Slice 79/155
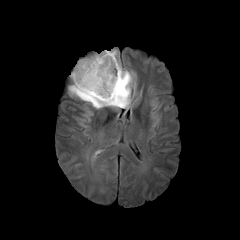
FLAIR MRI.
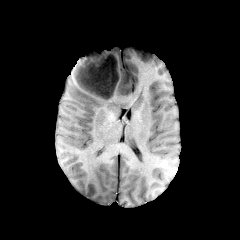
T1-weighted MR image of the same slice.
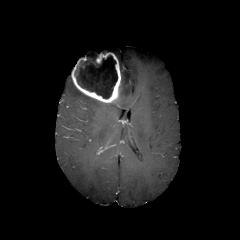
Post-contrast T1-weighted MR.
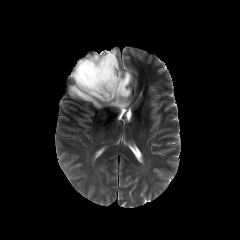
T2-weighted magnetic resonance.
Enhancing tumor at bbox=[71, 53, 120, 104].
Edema at bbox=[68, 48, 136, 110].
Non-enhancing tumor core at bbox=[75, 54, 117, 98].